Slice 163/299 | CT | Liver 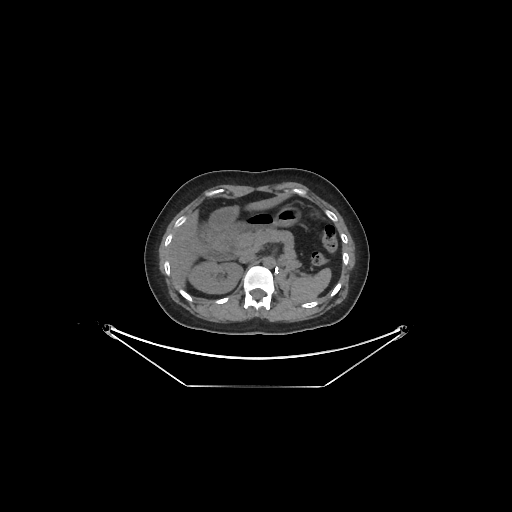
Kidney at <bbox>189, 262, 242, 293</bbox>.
Liver at <bbox>162, 211, 228, 285</bbox>, <bbox>249, 197, 282, 208</bbox>.